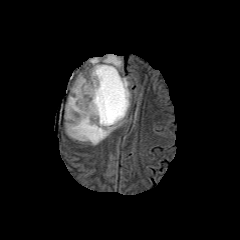
FLAIR MR.
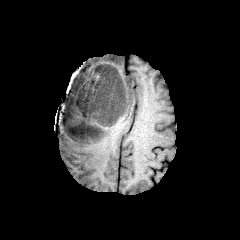
T1-weighted MRI of the same slice.
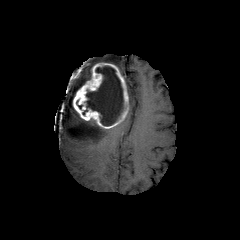
Post-contrast T1-weighted magnetic resonance.
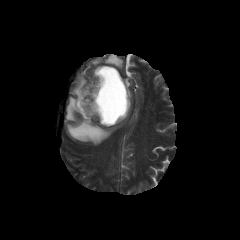
Same slice, T2-weighted MRI.
Brain
edema: 64, 54, 134, 145 | enhancing tumor: 72, 62, 128, 128 | non-enhancing tumor core: 86, 66, 124, 125